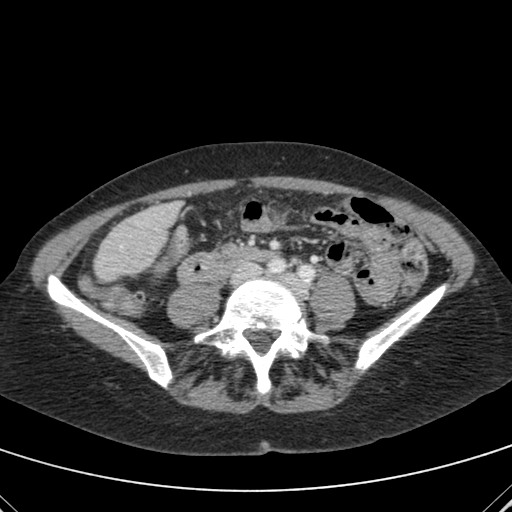

CT slice, 512x512 px
<segmentation>
  <liver>region(95, 201, 181, 279)</liver>
</segmentation>